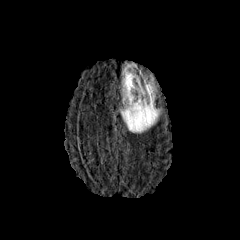
FLAIR MRI.
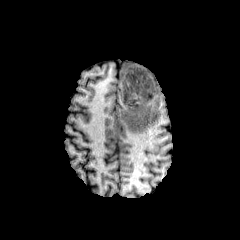
T1-weighted MRI.
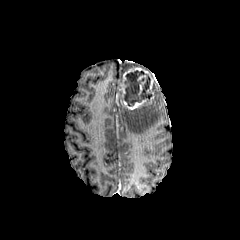
Same slice, post-contrast T1-weighted magnetic resonance.
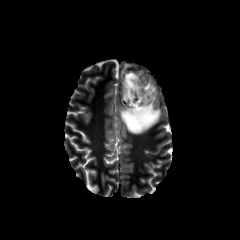
T2-weighted magnetic resonance of the same slice.
Head.
Annotated regions:
• edema: 120:104:160:133, 122:62:136:73
• non-enhancing tumor core: 123:70:151:106
• enhancing tumor: 120:66:155:109